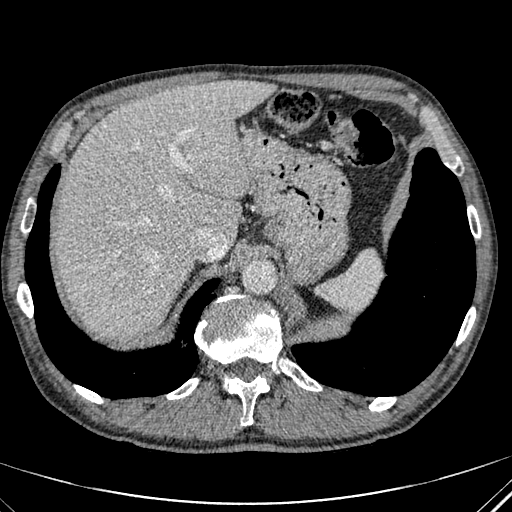
512x512 px; CT slice
<segmentation>
  <liver>box=[58, 80, 276, 338]</liver>
</segmentation>